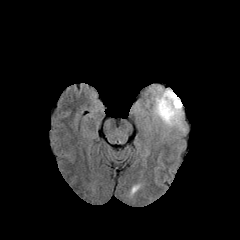
FLAIR MR.
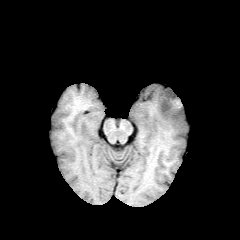
T1-weighted MR.
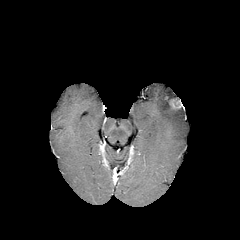
Post-contrast T1-weighted MRI.
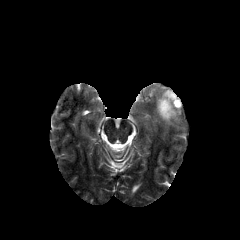
T2-weighted magnetic resonance of the same slice.
Brain
• enhancing tumor: (x1=169, y1=98, x2=182, y2=110)
• edema: (x1=132, y1=84, x2=187, y2=138)